Slice 246 of 401; CT
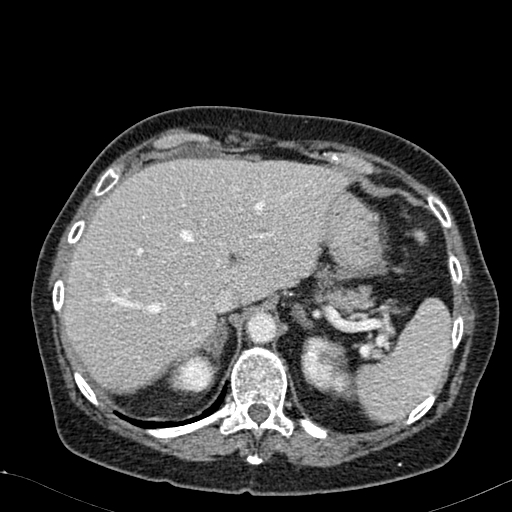
<segmentation>
  <liver>65,159,349,390</liver>
  <kidney>302,338,350,391; 173,352,210,389</kidney>
</segmentation>